CT scan slice | Abdomen

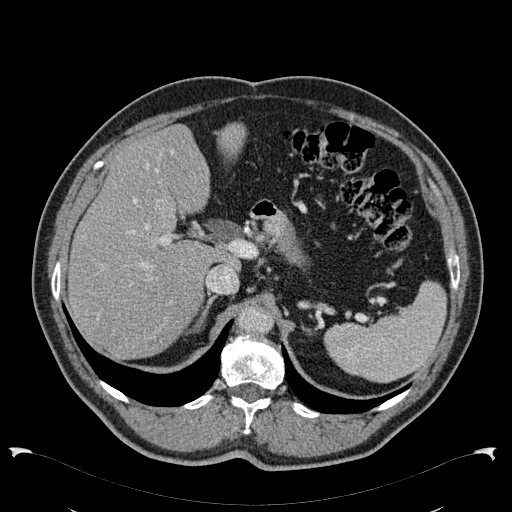
Focal liver lesion = [155,198,174,217].
Liver = [68,124,242,358], [218,123,245,165].